FLAIR MRI.
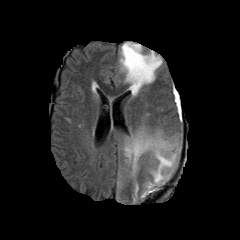
T1-weighted magnetic resonance.
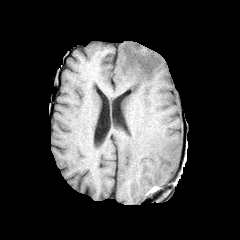
Post-contrast T1-weighted magnetic resonance.
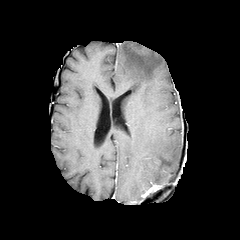
T2-weighted magnetic resonance.
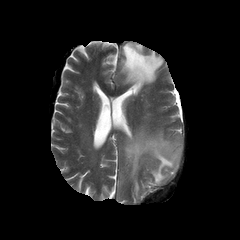
240x240
Segmented structures:
* edema: {"x1": 124, "y1": 133, "x2": 180, "y2": 190}, {"x1": 134, "y1": 182, "x2": 139, "y2": 196}, {"x1": 118, "y1": 42, "x2": 163, "y2": 95}
* non-enhancing tumor core: {"x1": 126, "y1": 46, "x2": 154, "y2": 78}, {"x1": 142, "y1": 186, "x2": 157, "y2": 197}